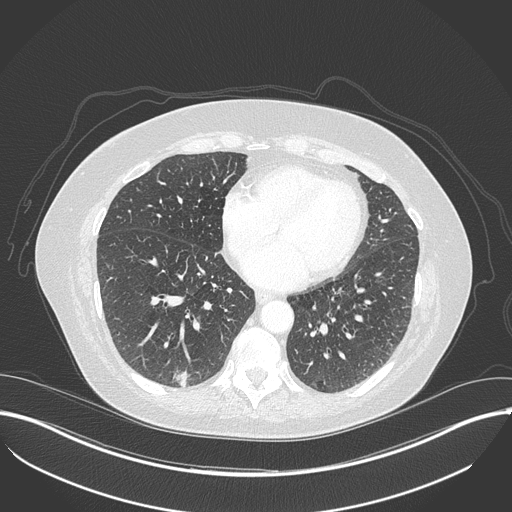 CT image
Lung tumor at [169, 366, 191, 387].